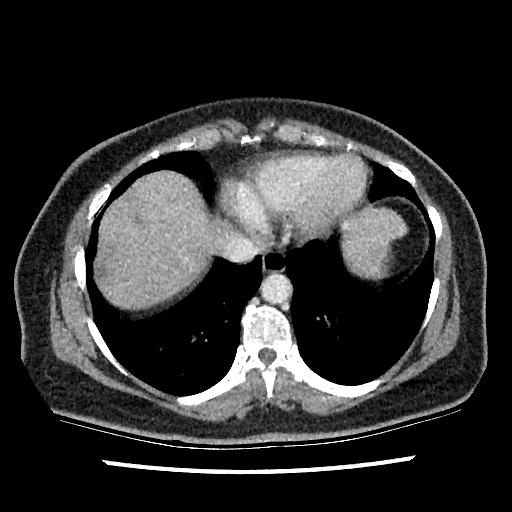

CT scan slice | Abdomen

2 liver regions appear at <box>347,209,405,274</box>, <box>96,171,215,306</box>. 2 focal liver lesion regions are bounded by <box>96,265,106,278</box>, <box>133,213,141,223</box>.